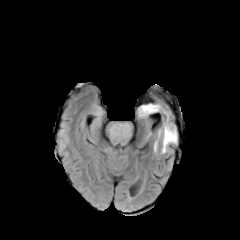
FLAIR magnetic resonance.
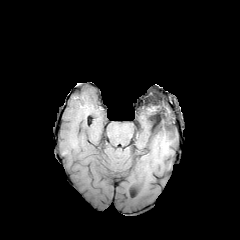
Same slice, T1-weighted MR.
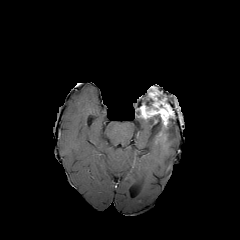
Post-contrast T1-weighted magnetic resonance of the same slice.
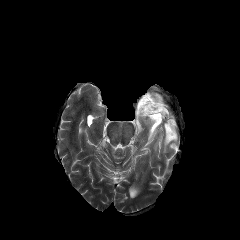
T2-weighted magnetic resonance.
240x240. Brain.
edema: [154, 125, 177, 153] | non-enhancing tumor core: [146, 113, 161, 121], [160, 118, 173, 139] | enhancing tumor: [138, 98, 173, 129]